FLAIR MRI.
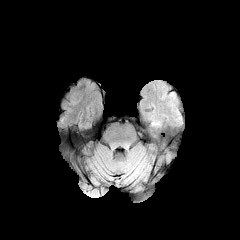
T1-weighted MRI.
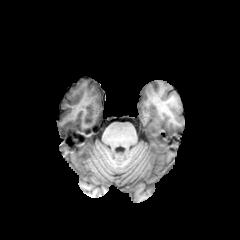
Post-contrast T1-weighted magnetic resonance.
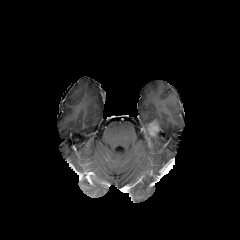
T2-weighted MR.
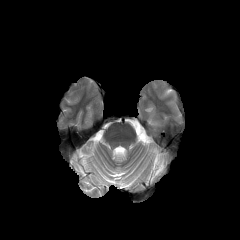
Image size 240x240 | Head
The enhancing tumor is at (147, 121, 159, 135).